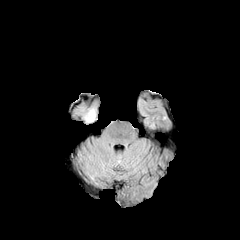
FLAIR MRI.
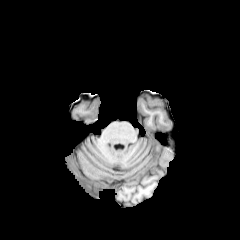
T1-weighted MR.
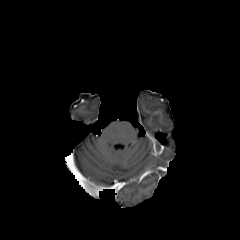
Same slice, post-contrast T1-weighted MR image.
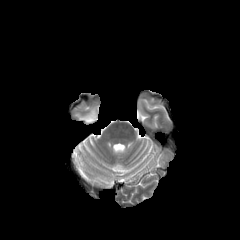
Same slice, T2-weighted MR.
Head; 240x240
- edema: (82,108,95,122)